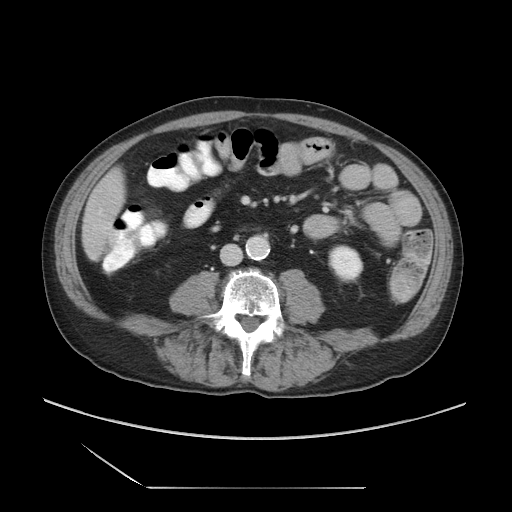 Computed tomography, Liver, Image size 512x512

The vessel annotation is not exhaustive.
The hepatic vessel lies within bbox(99, 209, 102, 213).